Field of view 387 mm wide, 0.80 mm slice spacing | CT scan slice | Abdomen | Slice index 469 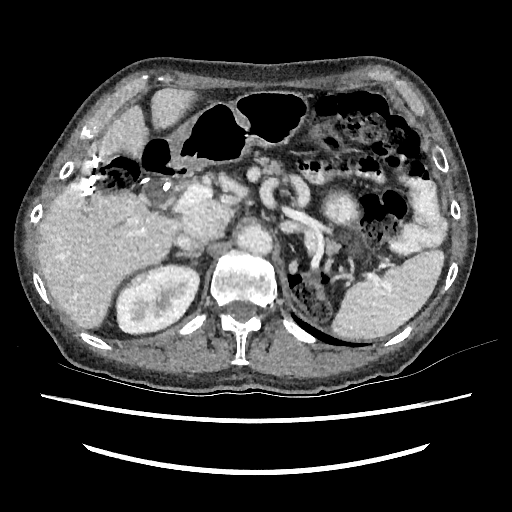
{"liver": ["rect(93, 106, 145, 156)", "rect(39, 186, 181, 327)", "rect(153, 89, 193, 128)"], "kidney": ["rect(117, 266, 198, 333)"]}